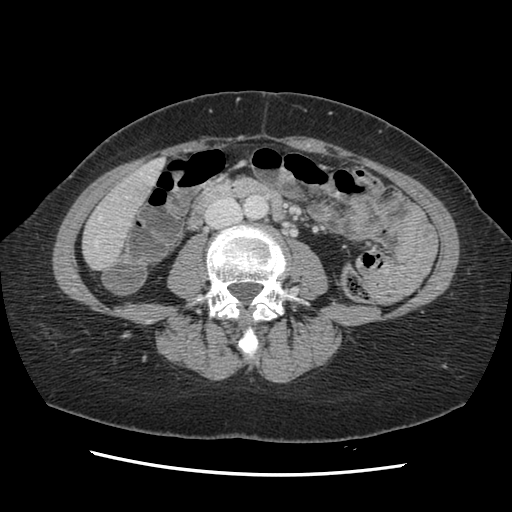 Abdomen. CT scan slice. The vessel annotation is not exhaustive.
Segmented structures:
* hepatic vessel: l=95, t=241, r=98, b=247; l=99, t=216, r=101, b=219; l=150, t=178, r=153, b=183